Slice 55/155
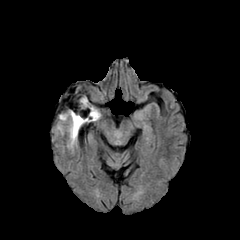
FLAIR MR.
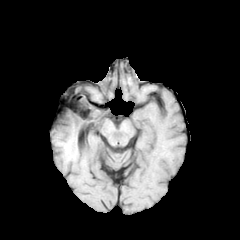
T1-weighted MR.
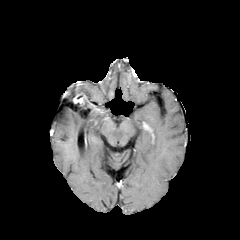
Post-contrast T1-weighted MRI.
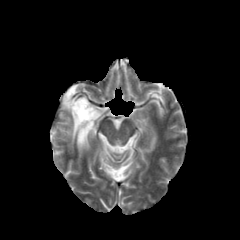
T2-weighted MRI.
Annotated regions:
* enhancing tumor: (78, 96, 98, 111)
* edema: (56, 109, 101, 148)
* non-enhancing tumor core: (71, 98, 97, 125)